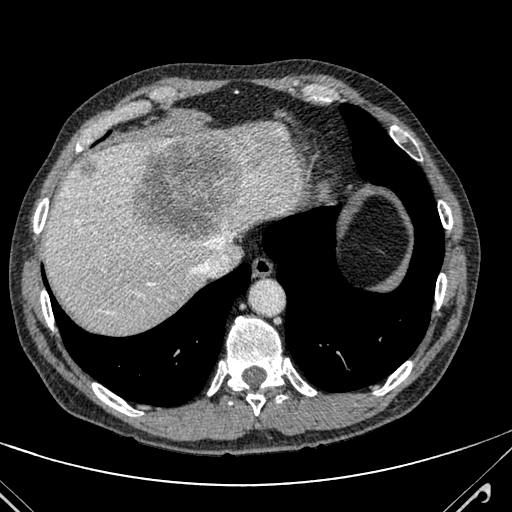

Abdomen. 512x512 px. CT slice.
Segmented structures:
• hepatic lesion: [x1=80, y1=162, x2=93, y2=177], [x1=133, y1=136, x2=243, y2=243]
• liver: [x1=45, y1=121, x2=301, y2=333]